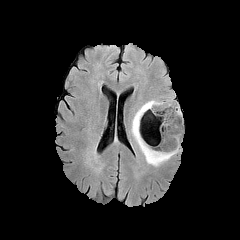
FLAIR magnetic resonance.
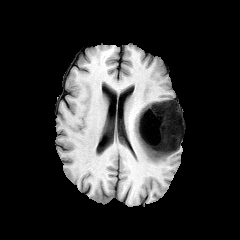
T1-weighted MRI.
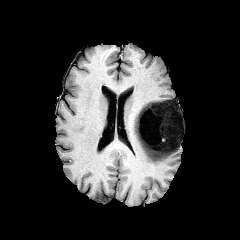
Post-contrast T1-weighted magnetic resonance.
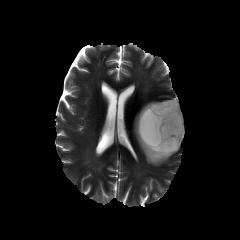
T2-weighted MR.
{
  "edema": [
    {"x1": 130, "y1": 98, "x2": 182, "y2": 166}
  ],
  "non-enhancing_tumor_core": [
    {"x1": 145, "y1": 102, "x2": 181, "y2": 156}
  ]
}